FLAIR MR image.
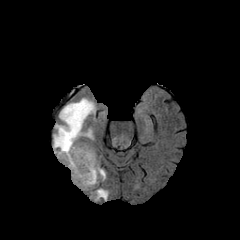
T1-weighted MR image.
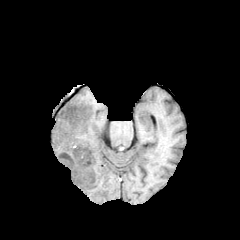
Post-contrast T1-weighted magnetic resonance.
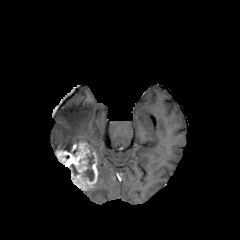
T2-weighted MR.
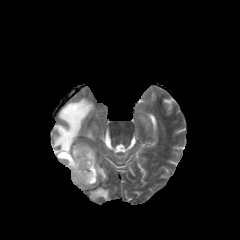
240x240
Annotated regions:
- edema: (53,97,95,150), (90,165,109,200)
- enhancing tumor: (55,143,98,190)
- non-enhancing tumor core: (85,169,93,180)